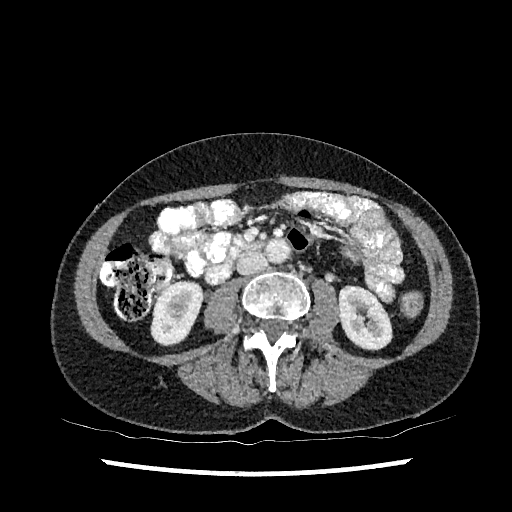 CT
kidney: [x1=152, y1=282, x2=202, y2=344], [x1=339, y1=287, x2=391, y2=348]